Slice 524 of 836; Image size 512x512; CT; Liver
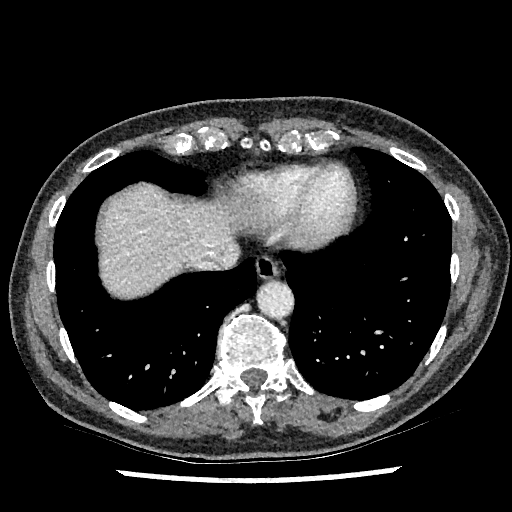

The liver is at x1=96, y1=184, x2=240, y2=298.